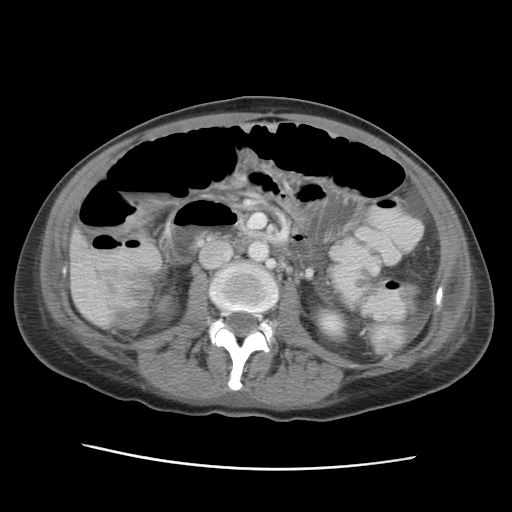

Abdomen | 512x512 | Computed tomography
- liver: (left=70, top=230, right=110, bottom=320)
- kidney: (left=319, top=314, right=344, bottom=334)